FLAIR MR.
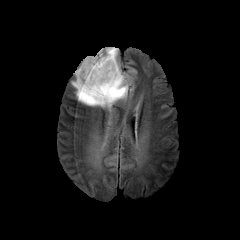
T1-weighted MR.
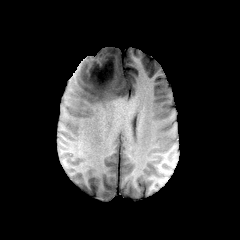
Post-contrast T1-weighted MR image.
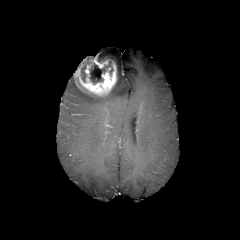
T2-weighted MR image.
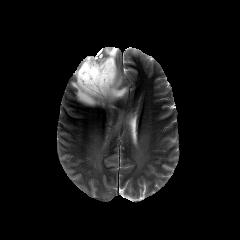
Enhancing tumor: 75,62,116,96; 89,54,108,68.
Edema: 71,47,130,109.
Non-enhancing tumor core: 76,79,94,95; 81,54,117,83.